CT slice. 512x512. 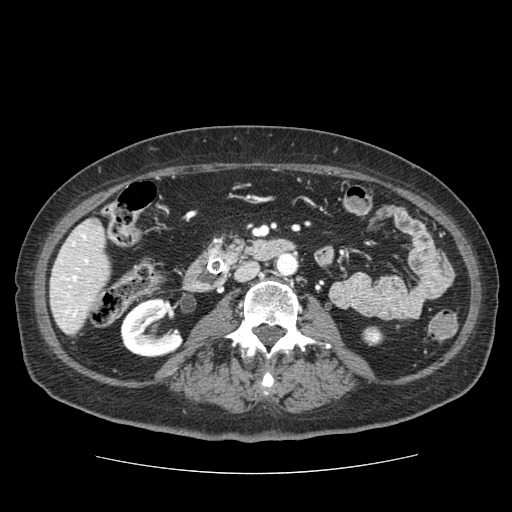
pancreas:
  - 212:240:259:264